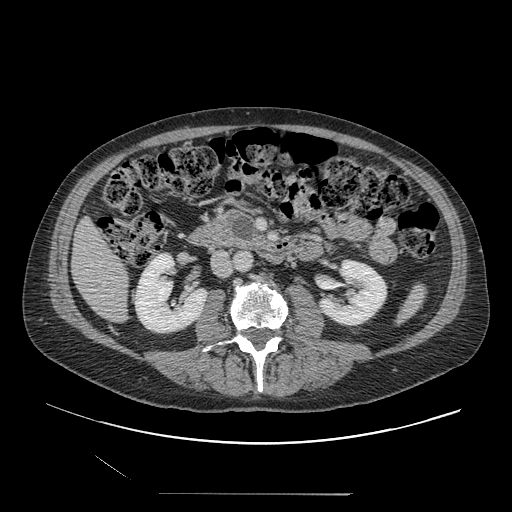 CT image | Abdomen

Pancreas at region(210, 208, 265, 250).
Pancreatic tumor at region(232, 217, 254, 240).